Field of view 394 mm wide, 5.00 mm slice spacing, CT, Image size 512x512, Slice 23 of 46 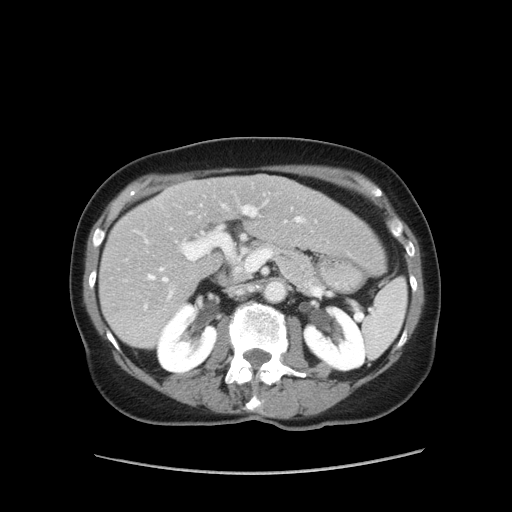
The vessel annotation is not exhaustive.
15 hepatic vessel regions appear at (238, 202, 260, 216), (168, 226, 173, 230), (168, 287, 173, 297), (219, 202, 228, 210), (160, 268, 162, 270), (281, 264, 292, 275), (143, 236, 148, 243), (290, 207, 292, 210), (188, 211, 192, 213), (175, 225, 277, 275), (148, 274, 154, 278), (283, 220, 287, 223), (134, 231, 142, 234), (292, 216, 304, 222), (163, 277, 167, 280).